512x512 px. CT. 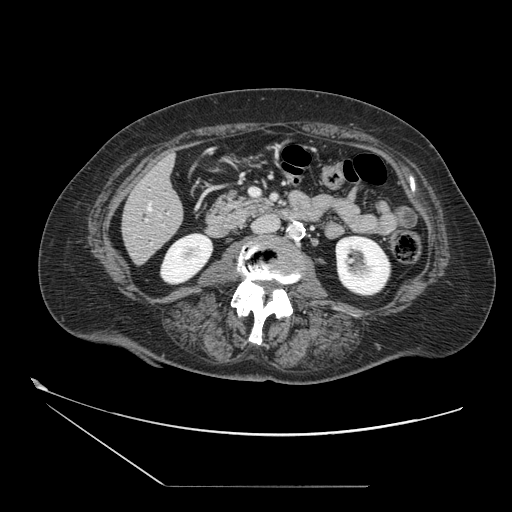
The pancreas is bounded by [x1=207, y1=193, x2=271, y2=230].